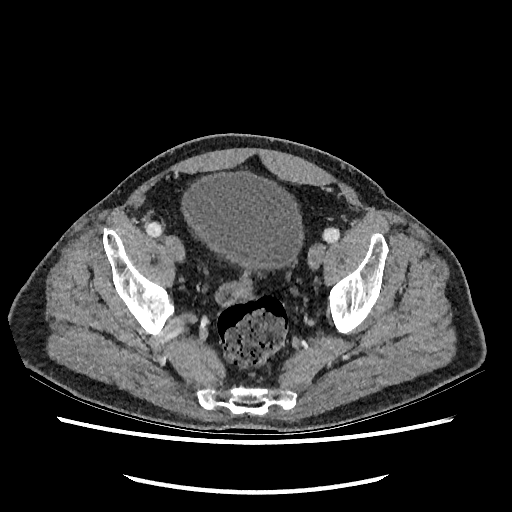
CT slice; Lower abdomen

Segmented structures:
* urinary bladder: (x1=183, y1=171, x2=303, y2=273)